Brain
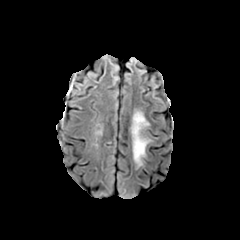
FLAIR MRI.
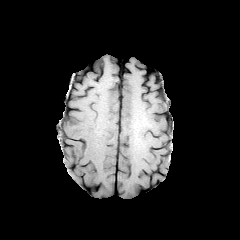
T1-weighted magnetic resonance of the same slice.
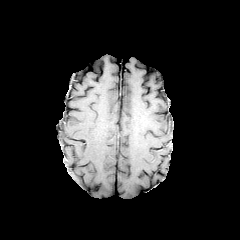
Post-contrast T1-weighted MR of the same slice.
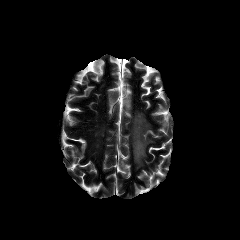
T2-weighted MRI.
edema: (132, 114, 148, 165)